Computed tomography; Image width 360 mm 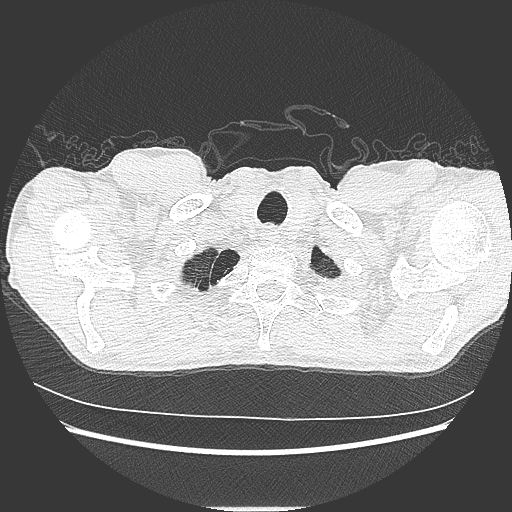 Lung tumor: bounding box region(207, 282, 214, 290).